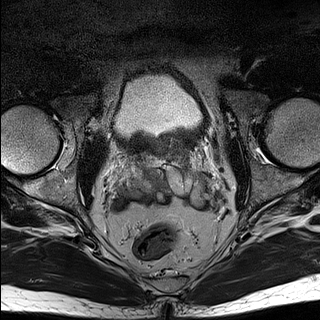
T2-weighted magnetic resonance.
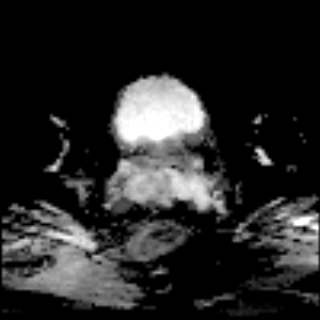
ADC magnetic resonance.
The prostate transition zone is bounded by 124,139,201,192.